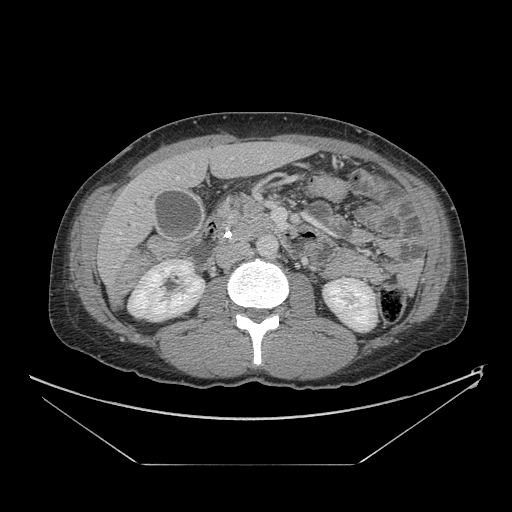

Abdomen; CT scan slice; Image size 512x512
Pancreas = left=215, top=195, right=277, bottom=243.